Field of view 240x240 mm
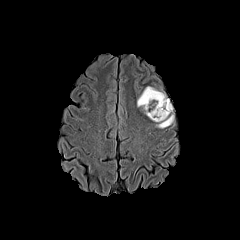
FLAIR magnetic resonance.
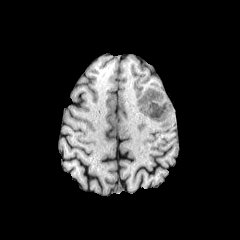
T1-weighted magnetic resonance of the same slice.
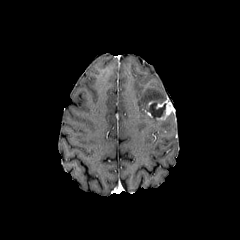
Post-contrast T1-weighted MRI.
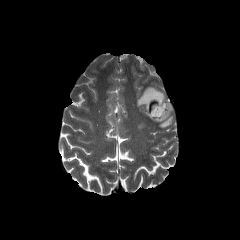
Same slice, T2-weighted MRI.
The non-enhancing tumor core is at 149:103:165:117. The enhancing tumor is bounded by 145:100:172:120. 2 edema regions are located at 137:86:167:108, 159:115:173:127.